Abdomen, Slice 434 of 836, CT slice
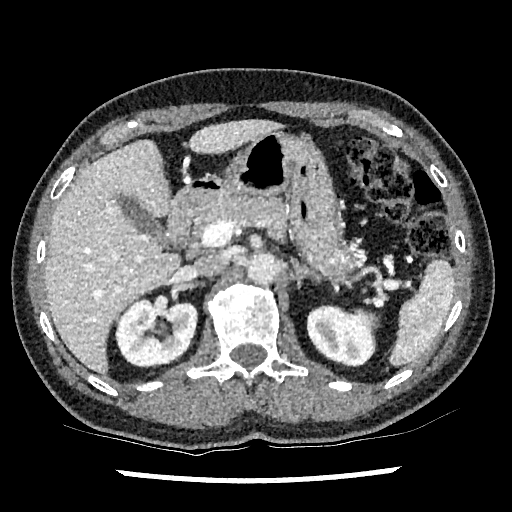 Liver — l=45, t=140, r=180, b=374; l=191, t=119, r=279, b=153.
Kidney — l=308, t=307, r=372, b=364; l=117, t=297, r=195, b=365.